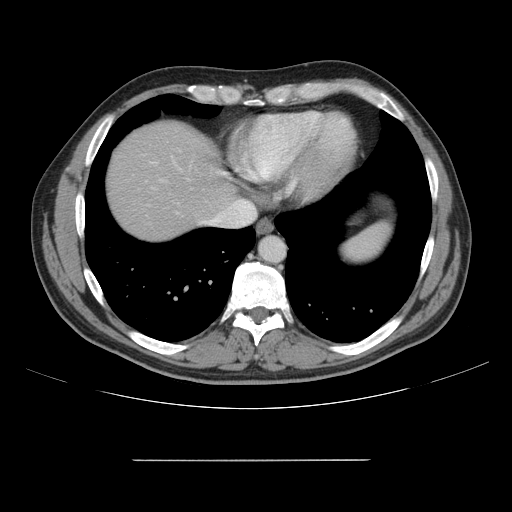 CT scan slice | Image size 512x512
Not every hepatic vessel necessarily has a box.
2 hepatic vessel regions appear at 199:221:204:224, 153:163:156:163.